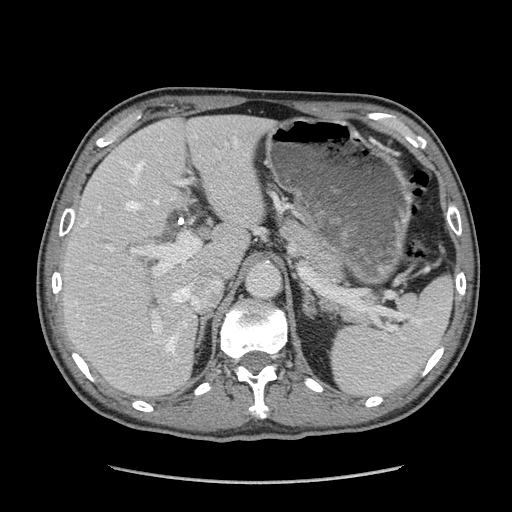
Abdomen; Computed tomography

The pancreas appears at [279, 212, 346, 286].